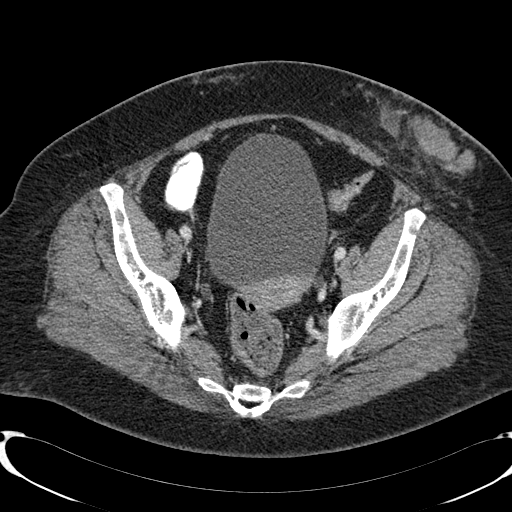
Lower abdomen | CT scan slice
The urinary bladder appears at bbox=[206, 134, 326, 287].